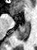 Hippocampus, MRI

The posterior hippocampus is at <box>17,22,29,41</box>. The anterior hippocampus appears at <box>25,21,28,22</box>.